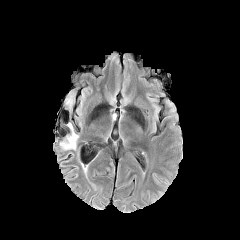
FLAIR MR.
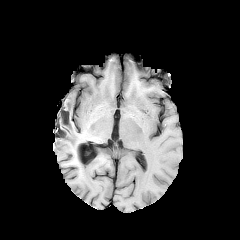
T1-weighted MRI.
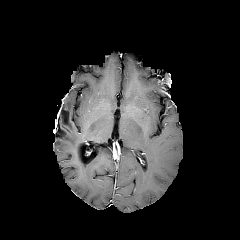
Same slice, post-contrast T1-weighted magnetic resonance.
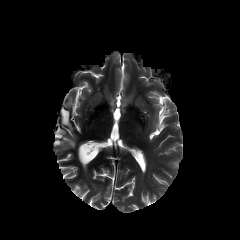
T2-weighted MR.
Head
Edema — 65 92 75 110, 77 91 84 115, 59 122 78 150.